Image size 512x512 | CT scan slice | Pelvis
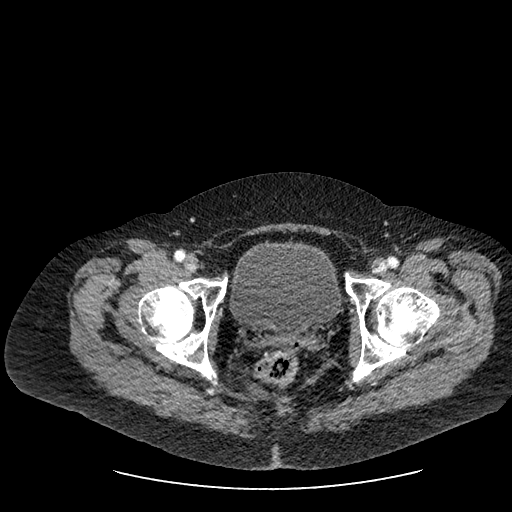

The urinary bladder is at region(229, 241, 342, 337).